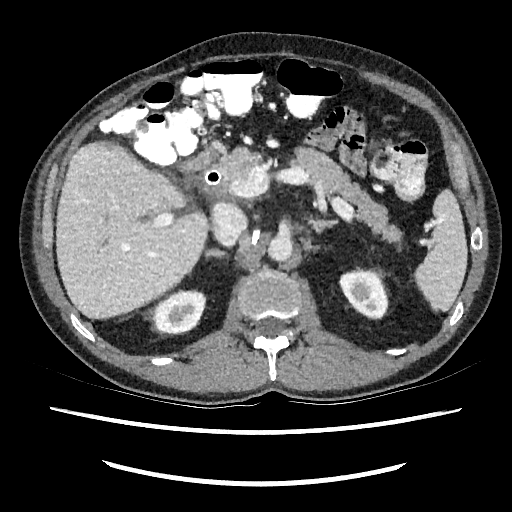 CT scan slice. Image size 512x512. liver:
  - 56:143:208:318
kidney:
  - 155:292:204:332
  - 340:272:386:316